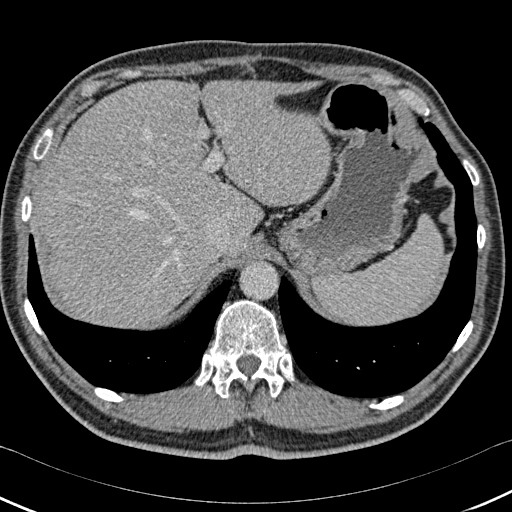

Image size 512x512, Computed tomography
2 lung regions appear at <bbox>278, 117, 477, 400</bbox>, <bbox>27, 234, 236, 394</bbox>. 9 bone regions are located at <bbox>95, 388, 123, 401</bbox>, <bbox>195, 300, 293, 397</bbox>, <bbox>369, 396, 403, 409</bbox>, <bbox>477, 225, 485, 248</bbox>, <bbox>453, 321, 472, 351</bbox>, <bbox>22, 196, 31, 221</bbox>, <bbox>33, 129, 52, 159</bbox>, <bbox>24, 299, 42, 334</bbox>, <bbox>463, 160, 479, 185</bbox>. 2 liver regions are bounded by <bbox>304, 81, 320, 88</bbox>, <bbox>40, 80, 330, 327</bbox>.